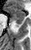

MR image
Anterior hippocampus — region(6, 6, 25, 18).
Posterior hippocampus — region(11, 19, 22, 26).